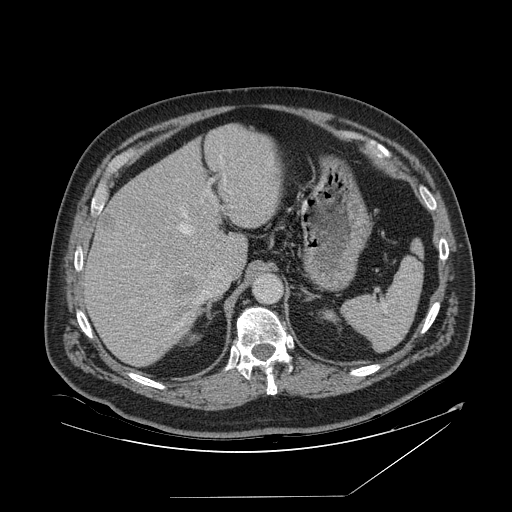 512x512; Abdomen; CT image
The spleen is bounded by bbox=[342, 240, 423, 350].